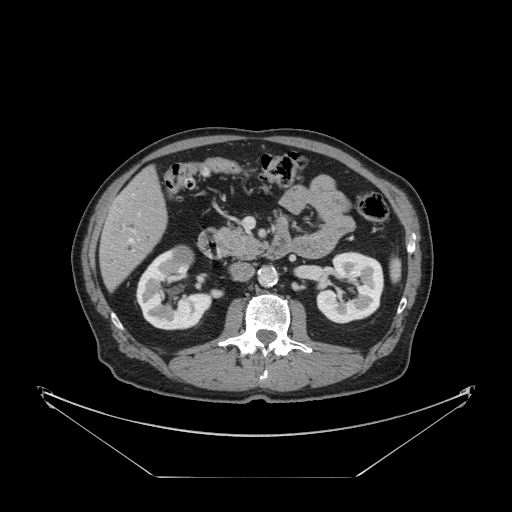 CT slice | 512x512 | Liver
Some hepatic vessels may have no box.
{"hepatic_vessel": [{"x1": 128, "y1": 239, "x2": 132, "y2": 242}, {"x1": 131, "y1": 230, "x2": 134, "y2": 232}]}